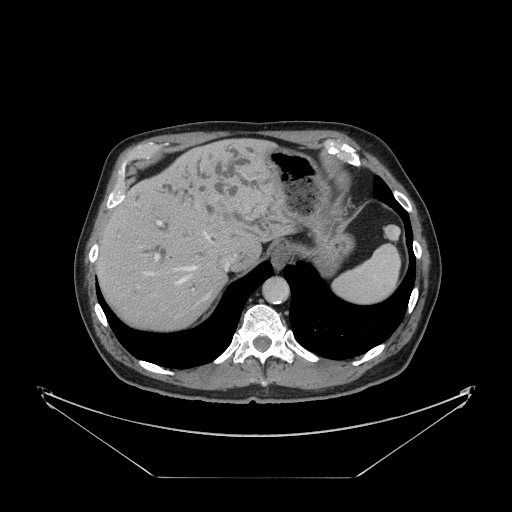 CT slice | Image size 512x512
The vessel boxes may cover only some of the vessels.
Liver tumor — 219 206 232 226.
Hepatic vessel — 155 254 158 259, 205 235 210 241, 144 272 151 274, 224 263 228 269, 186 267 195 270, 174 277 187 284, 205 295 208 298, 157 221 161 224.